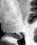

Magnetic resonance, 37x45, Medial temporal lobe

{
  "posterior_hippocampus": [
    "bbox=[14, 35, 21, 39]"
  ]
}